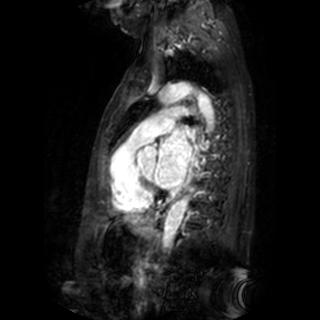

MR; Heart
- left atrium: [x1=155, y1=128, x2=191, y2=188]